Image width 388 mm, Image size 512x512, Computed tomography
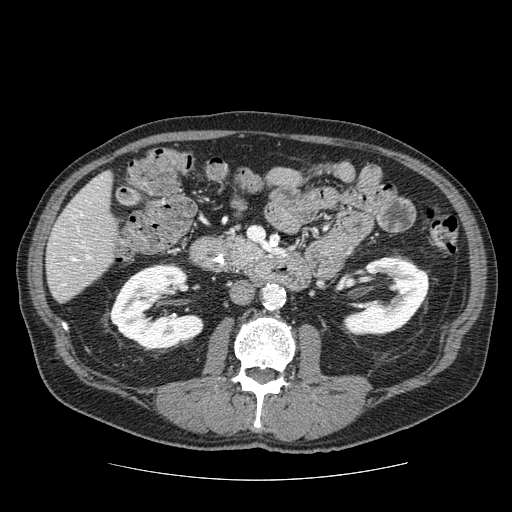
pancreas: (left=226, top=233, right=265, bottom=274)